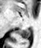

MRI, Medial temporal lobe
The posterior hippocampus is bounded by [17, 29, 30, 38].